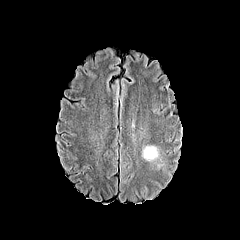
FLAIR MR image.
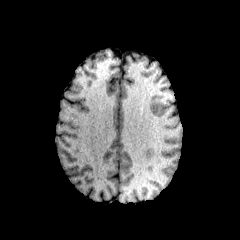
T1-weighted MR of the same slice.
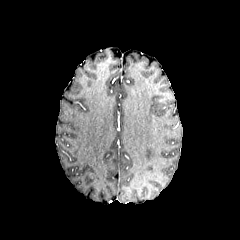
Post-contrast T1-weighted MR.
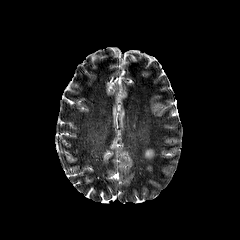
T2-weighted MRI.
{"edema": ["<bbox>144, 148, 155, 158</bbox>"]}